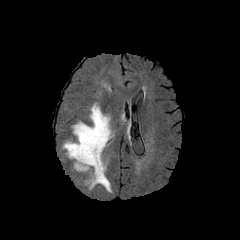
FLAIR MR image.
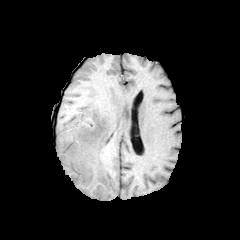
T1-weighted MR.
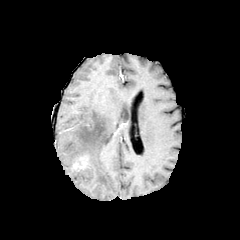
Same slice, post-contrast T1-weighted MR.
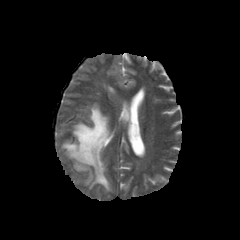
T2-weighted magnetic resonance.
Brain, 240x240 px
The edema is bounded by 62:104:113:191. The enhancing tumor is at 72:156:87:171.